MR image; Hippocampus; Field of view 35x51 mm

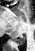 The posterior hippocampus lies within 14,35,25,44.